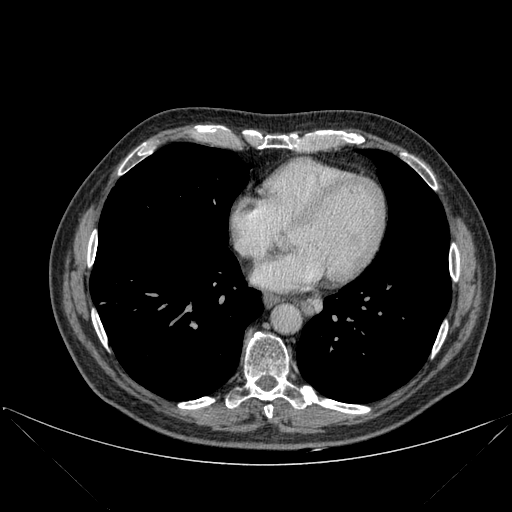
Chest; 512x512; Computed tomography
2 lung regions are located at [90, 143, 262, 400], [297, 149, 451, 403]. 12 bone regions are bounded by [449, 243, 459, 280], [118, 143, 150, 174], [432, 322, 447, 356], [264, 405, 272, 417], [226, 332, 369, 413], [178, 397, 214, 409], [87, 230, 97, 266], [243, 130, 260, 136], [315, 130, 364, 143], [419, 162, 436, 189], [258, 134, 297, 148], [91, 310, 107, 347].